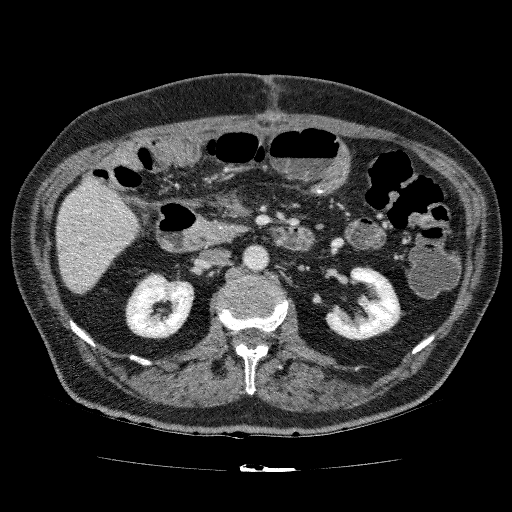
Computed tomography.
Hepatic lesion: [57, 238, 88, 280].
Liver: [56, 177, 140, 294].
Kidney: [126, 273, 193, 337], [326, 268, 400, 339].